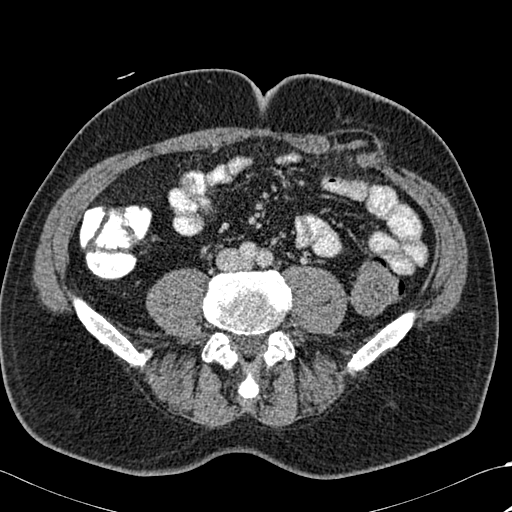 CT.
3 bone regions are bounded by (x1=348, y1=313, x2=414, y2=370), (x1=74, y1=299, x2=144, y2=365), (x1=202, y1=270, x2=294, y2=399).